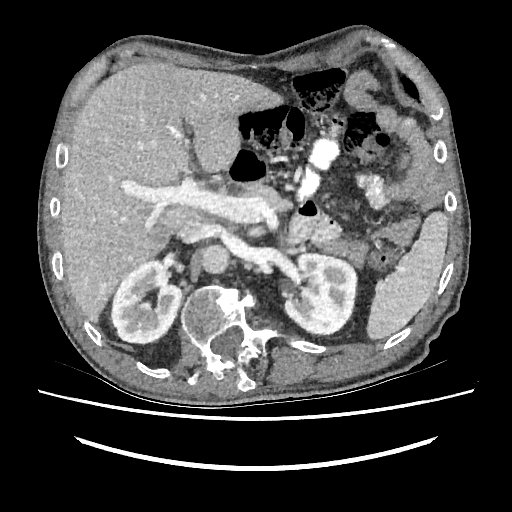 Computed tomography; 512x512 px
liver: 62 63 280 320 | kidney: 112 261 181 343, 285 254 356 334